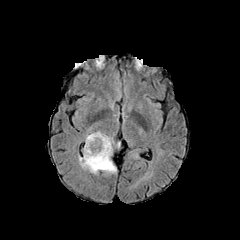
FLAIR MR.
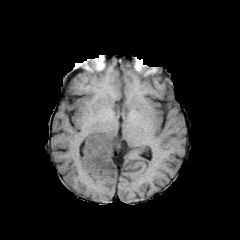
T1-weighted magnetic resonance.
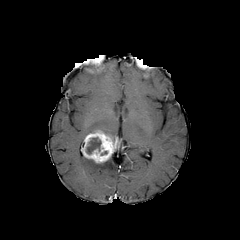
Post-contrast T1-weighted MR image.
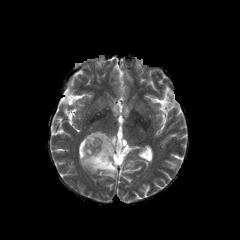
T2-weighted MR image.
<segmentation>
  <non-enhancing_tumor_core>(87, 138, 101, 153)</non-enhancing_tumor_core>
  <enhancing_tumor>(81, 130, 121, 163)</enhancing_tumor>
  <edema>(78, 156, 116, 175)</edema>
</segmentation>